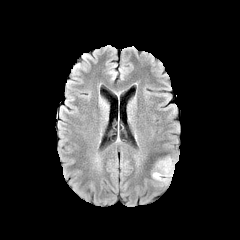
FLAIR MR image.
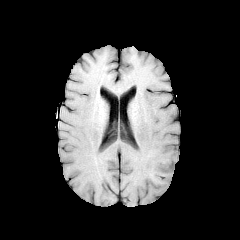
T1-weighted MR image.
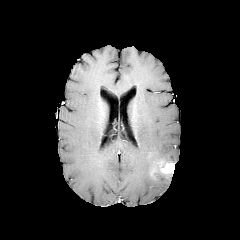
Post-contrast T1-weighted MR image.
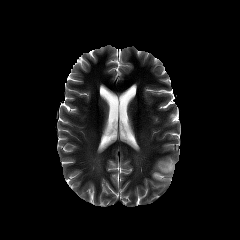
Same slice, T2-weighted MR.
Brain; 240x240 px
The enhancing tumor is bounded by left=160, top=162, right=174, bottom=173. The edema appears at left=152, top=156, right=176, bottom=186.